Cardiac, MRI, Slice 54/130 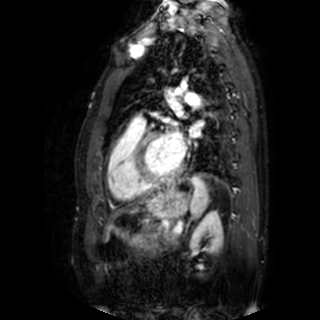
left atrium: <box>168,128,186,161</box>, <box>189,126,200,137</box>